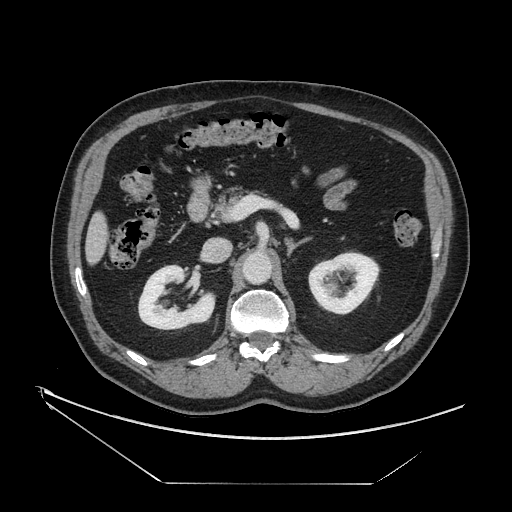 Computed tomography, Image size 512x512
Pancreas: bounding box {"x1": 209, "y1": 185, "x2": 249, "y2": 222}.